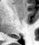
39x45, Magnetic resonance
The posterior hippocampus is located at 15, 37, 19, 38.